FLAIR MR image.
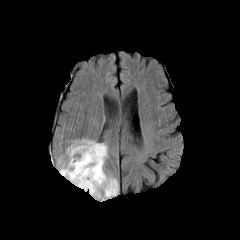
T1-weighted MRI.
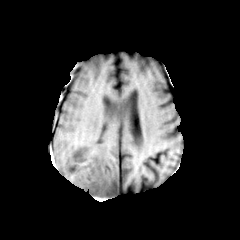
Post-contrast T1-weighted MR.
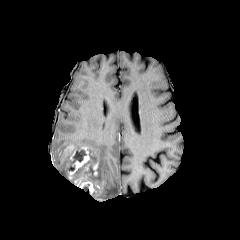
T2-weighted MR image.
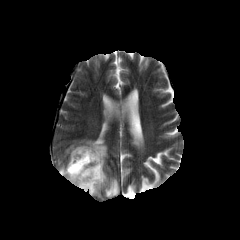
240x240 px; Brain
2 enhancing tumor regions are bounded by region(74, 173, 99, 193); region(68, 147, 90, 178). 2 non-enhancing tumor core regions are located at region(78, 164, 95, 182); region(68, 147, 85, 171). 2 edema regions are located at region(60, 139, 118, 198); region(70, 169, 82, 183).